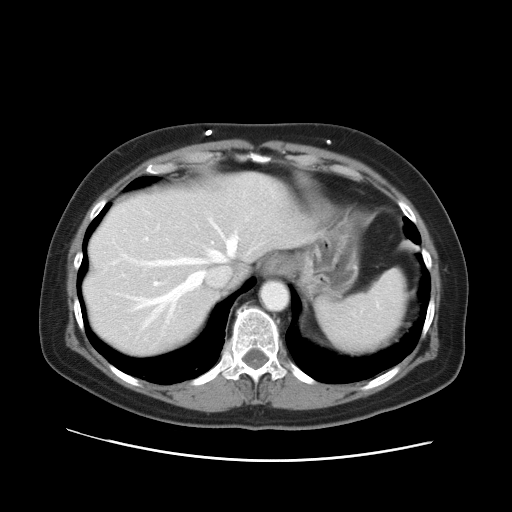

Liver; 512x512; CT scan slice

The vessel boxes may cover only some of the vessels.
hepatic_vessel:
  - [x1=221, y1=271, x2=222, y2=273]
  - [x1=121, y1=229, x2=238, y2=266]
  - [x1=211, y1=221, x2=214, y2=224]
  - [x1=131, y1=269, x2=206, y2=328]